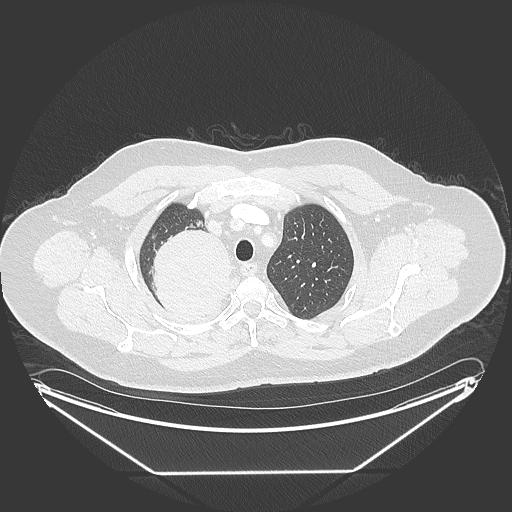

Thorax; 512x512 px; CT

<segmentation>
  <lung_tumor>bbox(150, 219, 231, 318)</lung_tumor>
</segmentation>